CT image | Abdomen | 512x512 px 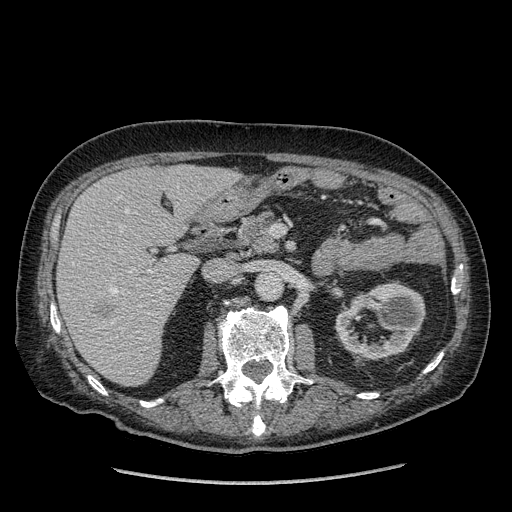

<segmentation>
  <liver><box>57,165,234,386</box></liver>
  <kidney><box>335,283,425,359</box></kidney>
  <hepatic_lesion><box>92,301,115,319</box></hepatic_lesion>
</segmentation>